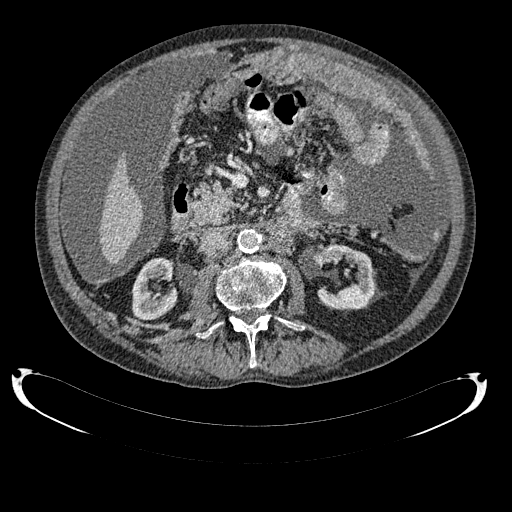

CT
2 kidney regions are located at 314, 245, 375, 309; 132, 258, 176, 319. The liver lies within 100, 154, 142, 263.